512x512 px. Liver. CT slice. Slice 45 of 138.

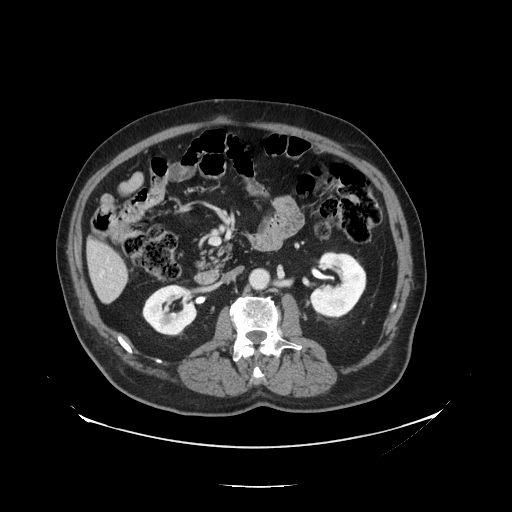 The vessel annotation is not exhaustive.
Hepatic vessel — bbox(100, 272, 104, 276).